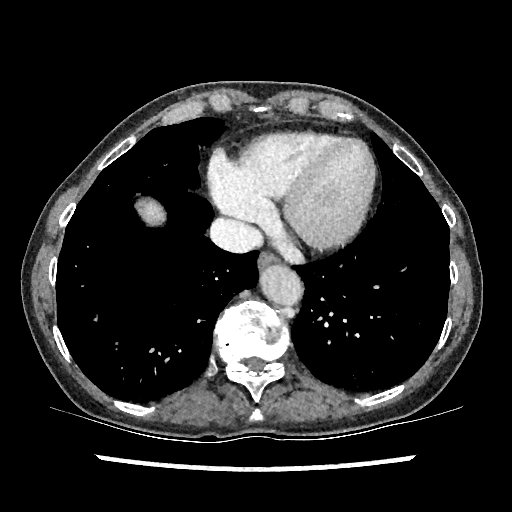
CT slice
liver:
  - 141:201:162:223